CT. Slice 21 of 26.

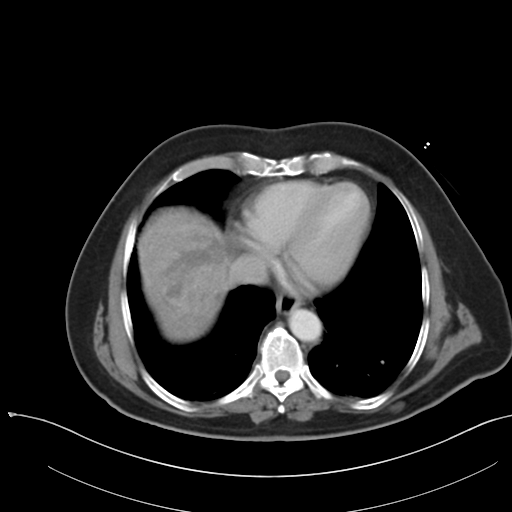

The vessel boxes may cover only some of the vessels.
hepatic vessel: 150,246,152,249; 231,265,257,279; 247,241,255,246; 160,225,193,231 | liver tumor: 148,230,229,326